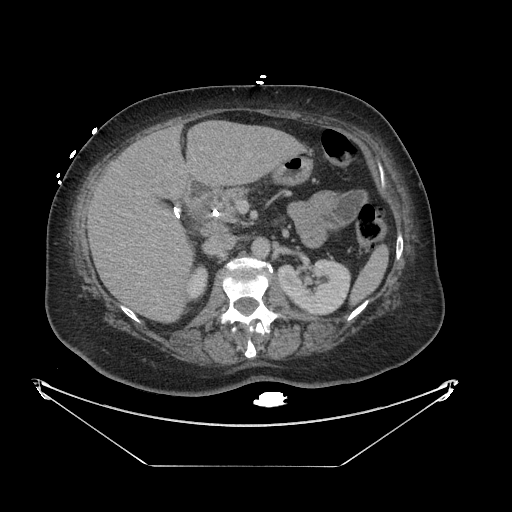

CT scan slice
Segmented structures:
* pancreas: [214, 188, 248, 223]